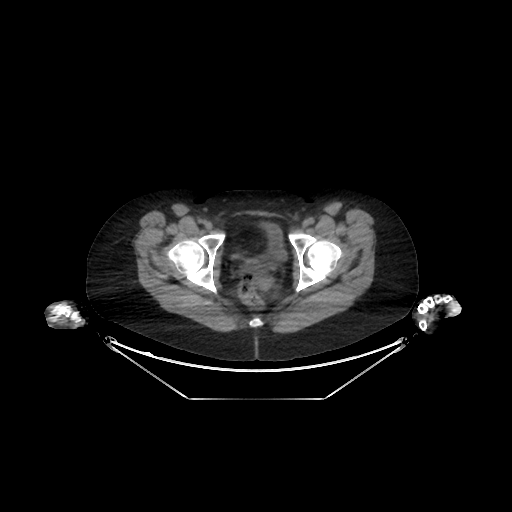
CT scan slice, 512x512
• urinary bladder: [231,222,289,265]